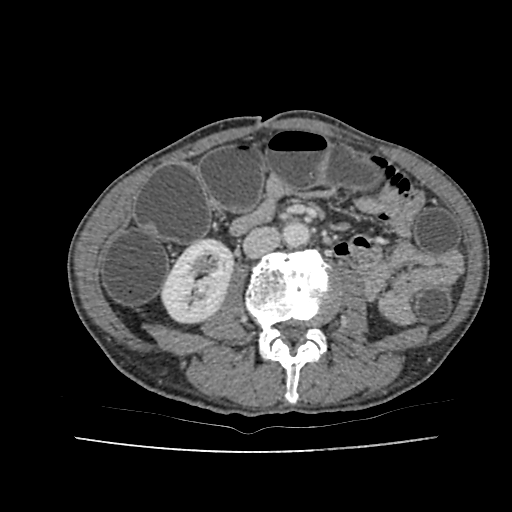 CT scan slice
kidney:
  - [x1=162, y1=240, x2=232, y2=322]